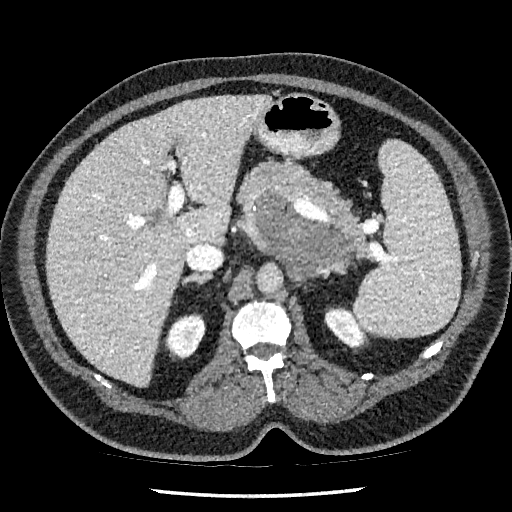 CT scan slice.

2 kidney regions appear at box(326, 310, 362, 346); box(168, 316, 204, 356). The liver appears at box(46, 95, 270, 386).